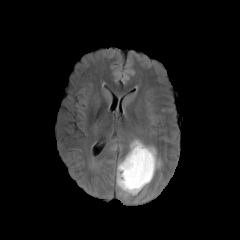
FLAIR MRI.
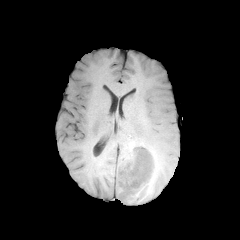
T1-weighted MRI of the same slice.
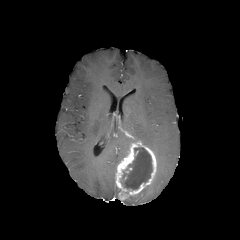
Post-contrast T1-weighted MR image of the same slice.
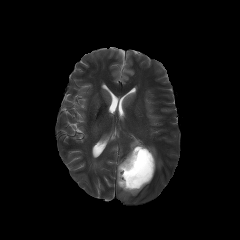
T2-weighted MR.
Enhancing tumor: bounding box 116, 141, 156, 200.
Non-enhancing tumor core: bounding box 121, 147, 152, 188.
Edema: bounding box 142, 141, 162, 169.